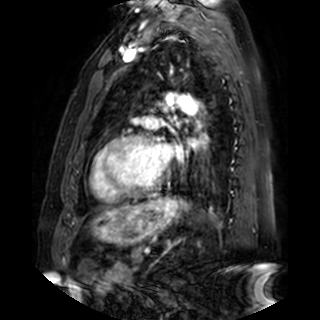 MRI slice | Heart
left_atrium:
  - <bbox>187, 137, 198, 147</bbox>
  - <bbox>152, 143, 173, 162</bbox>